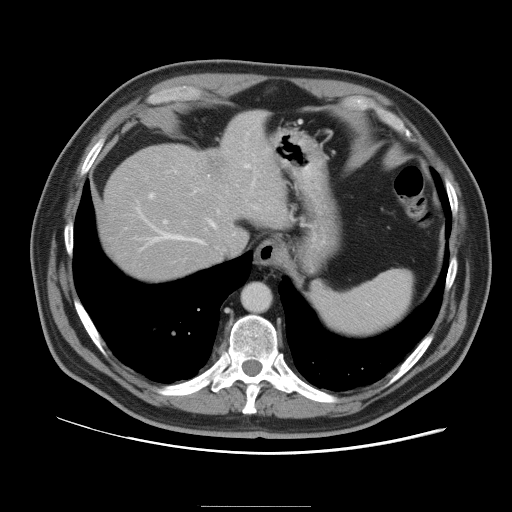

Computed tomography

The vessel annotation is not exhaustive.
partial: true
liver_tumor:
  - (x1=207, y1=157, x2=225, y2=177)
hepatic_vessel:
  # 15 of 16 shown
  - (x1=164, y1=220, x2=166, y2=224)
  - (x1=206, y1=218, x2=216, y2=227)
  - (x1=245, y1=164, x2=254, y2=168)
  - (x1=251, y1=179, x2=255, y2=187)
  - (x1=195, y1=238, x2=204, y2=244)
  - (x1=235, y1=183, x2=237, y2=186)
  - (x1=193, y1=188, x2=202, y2=193)
  - (x1=260, y1=192, x2=262, y2=194)
  - (x1=216, y1=247, x2=221, y2=251)
  - (x1=134, y1=200, x2=187, y2=251)
  - (x1=217, y1=210, x2=220, y2=214)
  - (x1=166, y1=167, x2=177, y2=173)
  - (x1=149, y1=193, x2=153, y2=197)
  - (x1=244, y1=151, x2=248, y2=152)
  - (x1=145, y1=176, x2=147, y2=178)